FLAIR MR image.
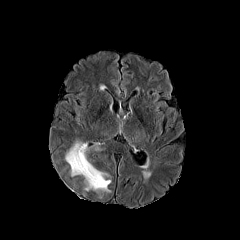
T1-weighted MR image.
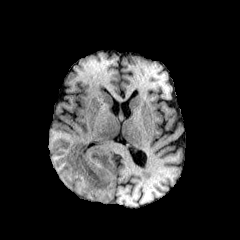
Post-contrast T1-weighted MRI.
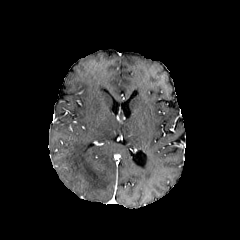
T2-weighted MRI.
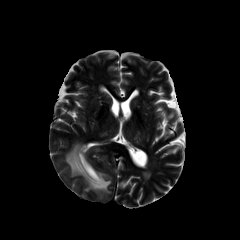
edema:
  - (65,142,111,191)